37x48. MR image. Slice index 18.
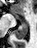 The posterior hippocampus lies within (x1=12, y1=23, x2=27, y2=39). 2 anterior hippocampus regions appear at (x1=22, y1=22, x2=27, y2=22), (x1=13, y1=14, x2=18, y2=18).